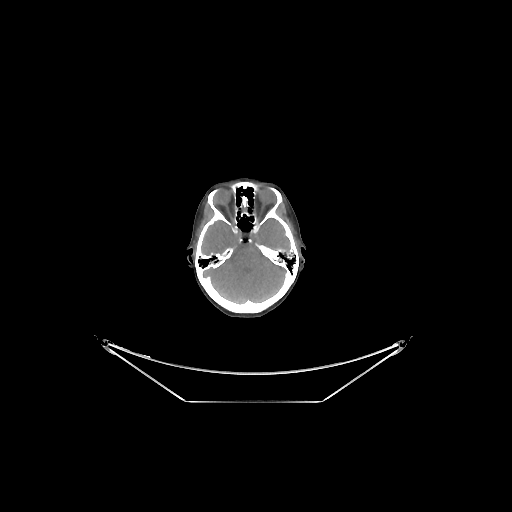 CT scan slice, Brain

Brain at [x1=201, y1=218, x2=292, y2=303], [x1=240, y1=203, x2=247, y2=213].